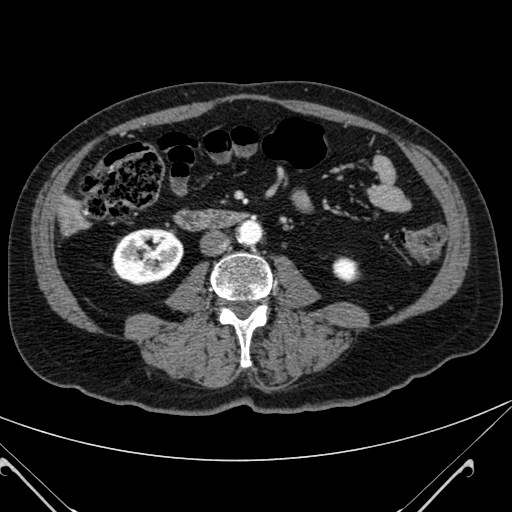

Abdomen. CT scan slice.
kidney: x1=334 y1=260 x2=354 y2=279, x1=113 y1=230 x2=182 y2=283